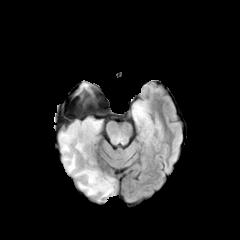
FLAIR MRI.
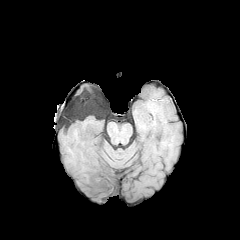
Same slice, T1-weighted MRI.
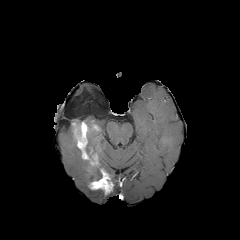
Post-contrast T1-weighted MRI of the same slice.
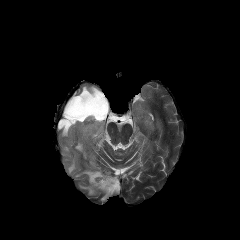
T2-weighted magnetic resonance.
Head | Image size 240x240
non-enhancing tumor core: left=68, top=118, right=85, bottom=133; left=84, top=154, right=107, bottom=187; left=85, top=131, right=99, bottom=153 | edema: left=87, top=142, right=97, bottom=153; left=60, top=126, right=107, bottom=197; left=132, top=101, right=148, bottom=119 | enhancing tumor: left=71, top=121, right=99, bottom=158; left=89, top=172, right=113, bottom=193